FLAIR MRI.
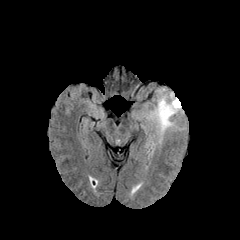
T1-weighted MRI.
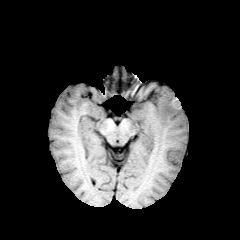
Post-contrast T1-weighted MR image.
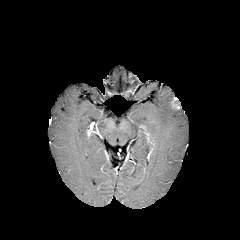
T2-weighted MR image.
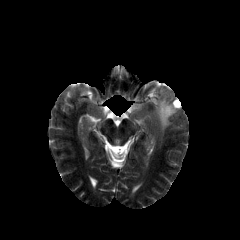
Head
Edema: 133, 87, 186, 140.
Enhancing tumor: 169, 95, 181, 110.